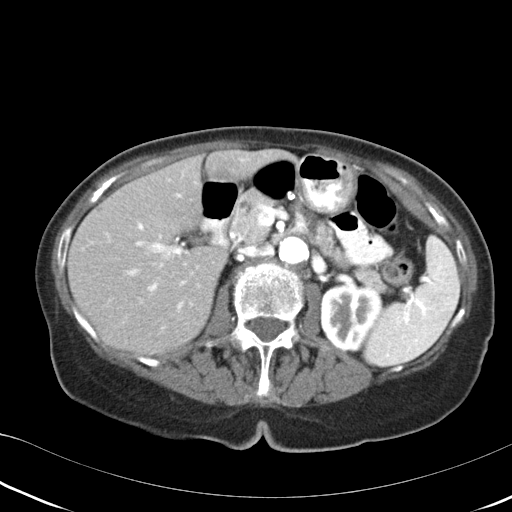

CT scan slice, 512x512 px
Pancreas — 227:190:383:291.